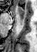
MRI. 37x52 px. Anterior hippocampus: rect(18, 7, 24, 18).
Posterior hippocampus: rect(20, 19, 22, 25).